Abdomen. Slice 473 of 917. Computed tomography.

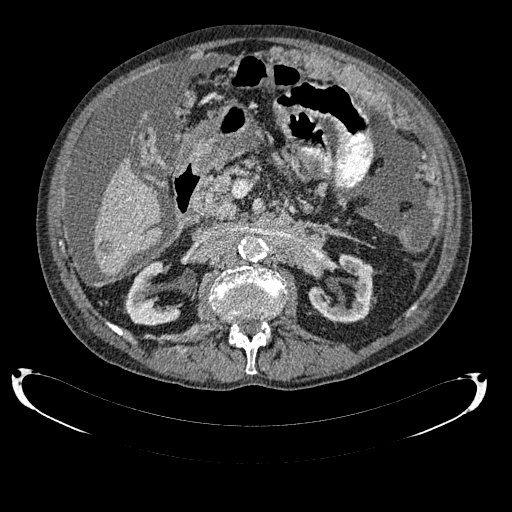
<segmentation>
  <liver>box=[93, 156, 161, 276]</liver>
  <kidney>box=[126, 262, 179, 325]; box=[306, 251, 372, 322]</kidney>
  <liver_lesion>box=[99, 241, 112, 252]</liver_lesion>
</segmentation>